FLAIR magnetic resonance.
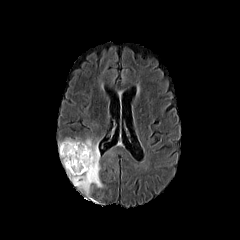
T1-weighted MRI.
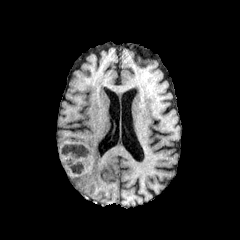
Post-contrast T1-weighted MRI.
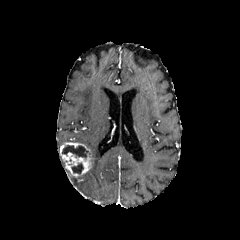
T2-weighted MR image.
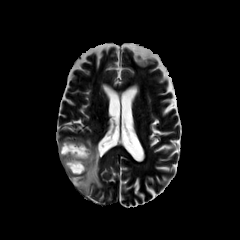
240x240; Brain
Non-enhancing tumor core at region(62, 144, 88, 158); region(71, 163, 83, 174).
Edema at region(59, 136, 103, 196).
Enhancing tumor at region(59, 142, 92, 176).